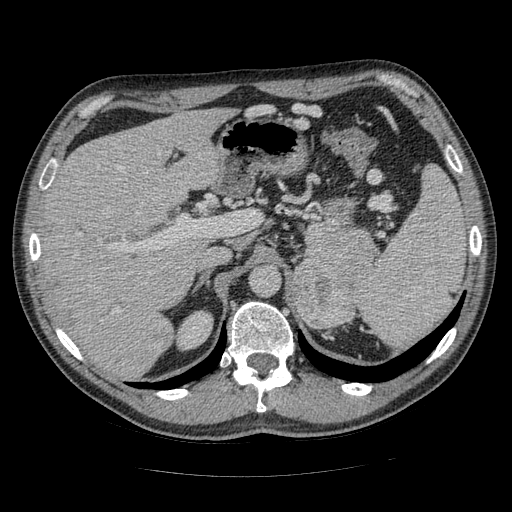
Computed tomography
2 pancreas regions appear at 305, 222, 376, 292; 291, 276, 303, 319. The pancreatic tumor appears at 293, 259, 355, 329.